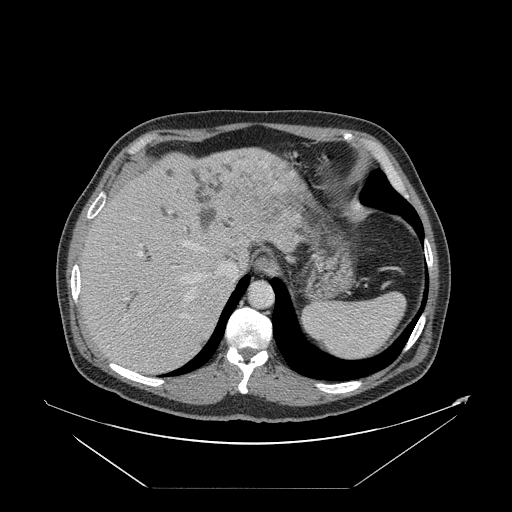 Liver; CT scan slice

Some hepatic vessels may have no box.
{
  "hepatic_vessel": [
    "[168, 211, 171, 212]",
    "[180, 315, 191, 320]",
    "[178, 261, 237, 305]",
    "[137, 244, 141, 256]",
    "[126, 315, 128, 316]",
    "[181, 240, 207, 250]",
    "[125, 298, 128, 299]",
    "[172, 266, 176, 268]",
    "[123, 318, 124, 320]"
  ]
}